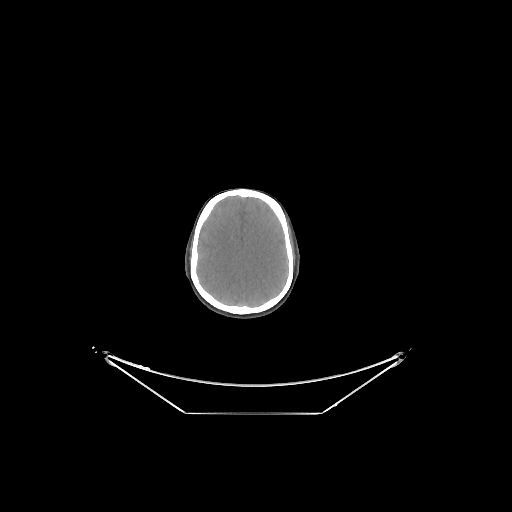 Head; CT slice; 512x512 px

The brain is at [x1=196, y1=196, x2=288, y2=307].